FLAIR MR.
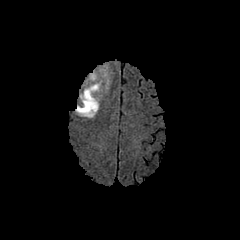
T1-weighted MR.
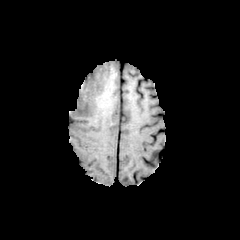
Post-contrast T1-weighted MRI.
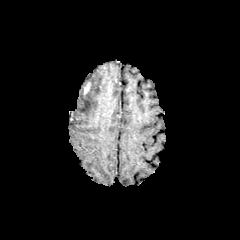
T2-weighted magnetic resonance.
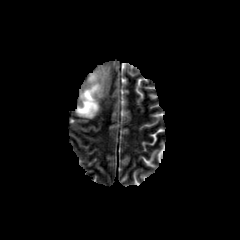
The edema is bounded by box=[76, 72, 100, 117].